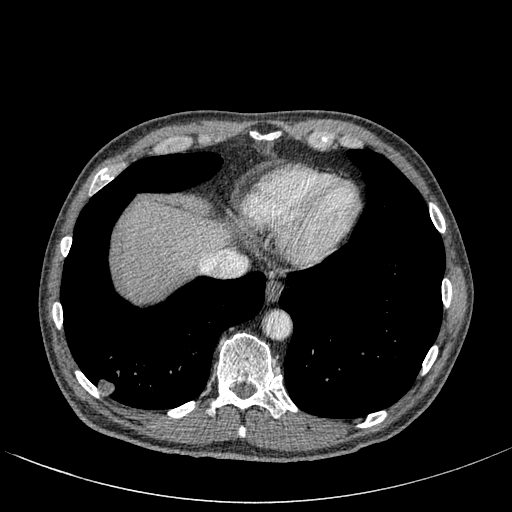
CT image, Liver

<segmentation>
  <liver>{"x1": 114, "y1": 201, "x2": 227, "y2": 300}</liver>
</segmentation>